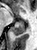
37x50 px. Hippocampus. Magnetic resonance.

Posterior hippocampus = rect(11, 21, 24, 35).